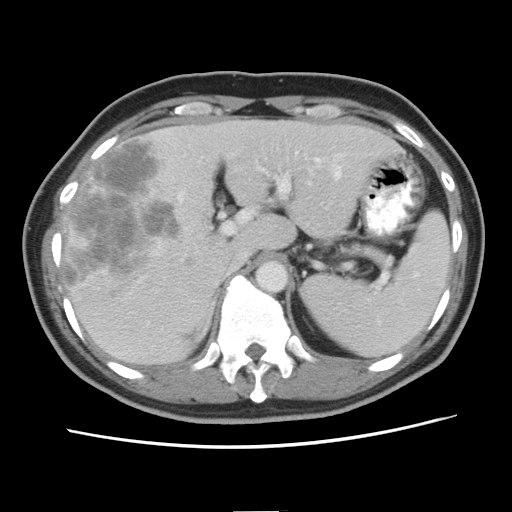 Computed tomography.
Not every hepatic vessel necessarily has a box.
Liver tumor at (64, 138, 183, 287).
Hepatic vessel at (177, 192, 184, 202), (224, 224, 232, 232), (333, 166, 340, 179), (238, 209, 252, 223), (295, 152, 296, 154), (315, 158, 320, 166), (277, 174, 289, 193), (338, 154, 344, 156).